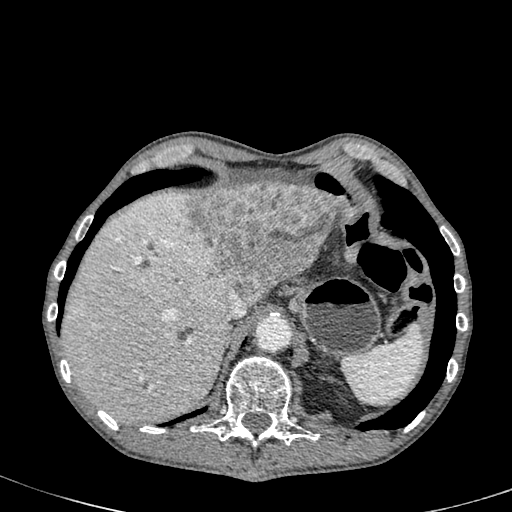 512x512 px; CT scan slice; Abdomen
liver_lesion:
  - [185,182,339,304]
liver:
  - [61,192,238,424]
  - [335,197,346,213]